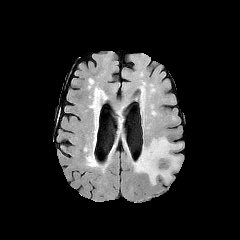
FLAIR magnetic resonance.
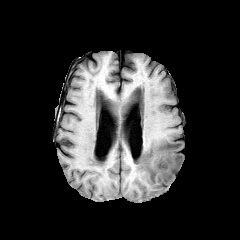
T1-weighted magnetic resonance of the same slice.
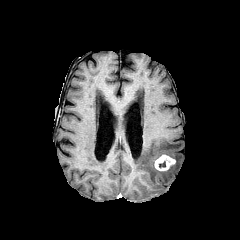
Post-contrast T1-weighted magnetic resonance of the same slice.
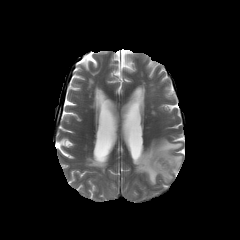
T2-weighted magnetic resonance.
The edema is at bbox(133, 137, 182, 184). The enhancing tumor lies within bbox(154, 153, 176, 171).